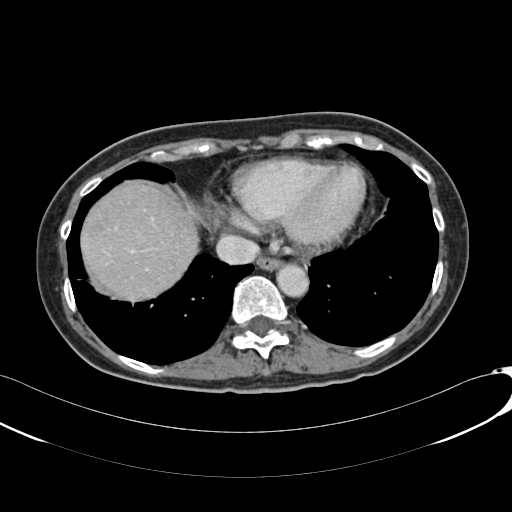
CT slice. Abdomen.

- liver: (81,184,197,297)